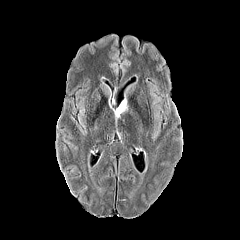
FLAIR MRI.
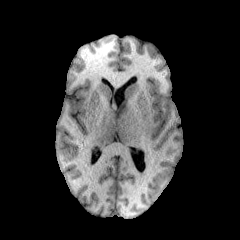
Same slice, T1-weighted MR.
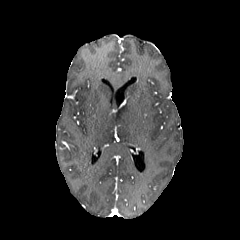
Post-contrast T1-weighted MRI.
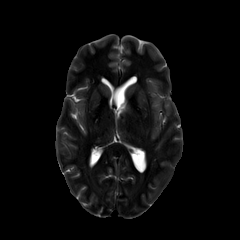
Same slice, T2-weighted MRI.
Brain
Annotated regions:
• edema: <box>116,104,130,116</box>